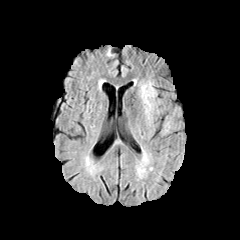
FLAIR MR.
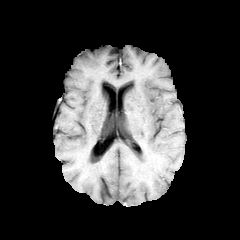
Same slice, T1-weighted magnetic resonance.
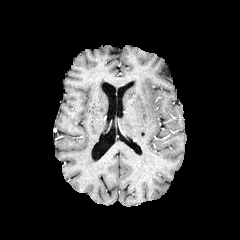
Same slice, post-contrast T1-weighted MR.
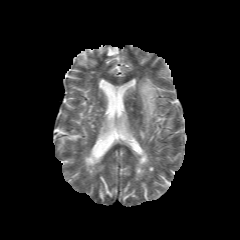
T2-weighted MRI.
Edema at x1=140 y1=80 x2=156 y2=124.